Brain
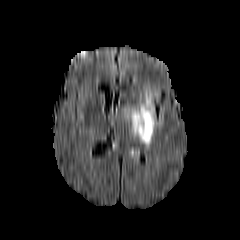
FLAIR MR image.
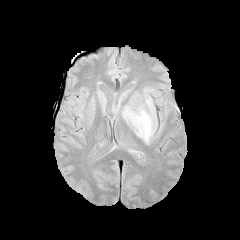
T1-weighted MRI of the same slice.
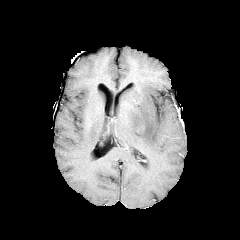
Post-contrast T1-weighted MR.
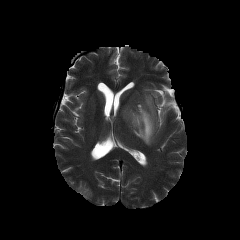
T2-weighted MR.
edema:
  - [x1=125, y1=94, x2=165, y2=146]